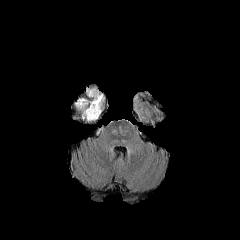
FLAIR magnetic resonance.
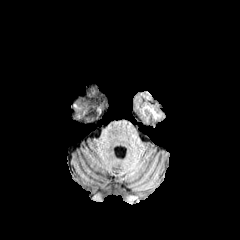
Same slice, T1-weighted MRI.
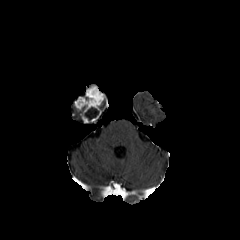
Post-contrast T1-weighted MRI.
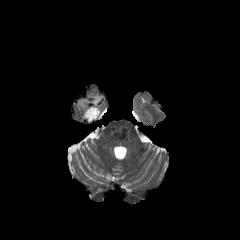
T2-weighted MR image of the same slice.
Head.
The enhancing tumor is at (73, 84, 108, 124). 2 non-enhancing tumor core regions are located at (71, 104, 82, 122), (83, 106, 99, 120).